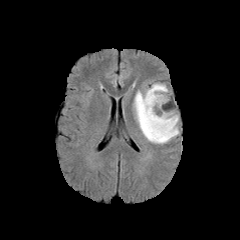
FLAIR MRI.
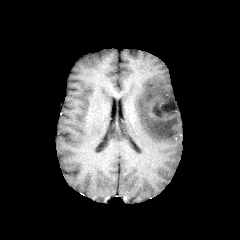
T1-weighted MR.
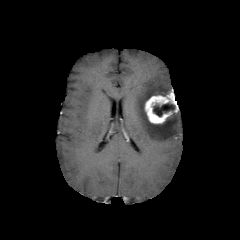
Post-contrast T1-weighted magnetic resonance.
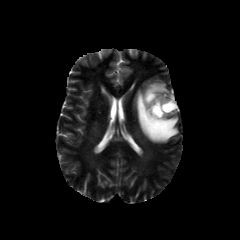
Same slice, T2-weighted magnetic resonance.
The enhancing tumor is located at (144, 89, 178, 124). The edema lies within (134, 80, 179, 144). The non-enhancing tumor core appears at (153, 103, 174, 116).